Liver; 512x512; CT
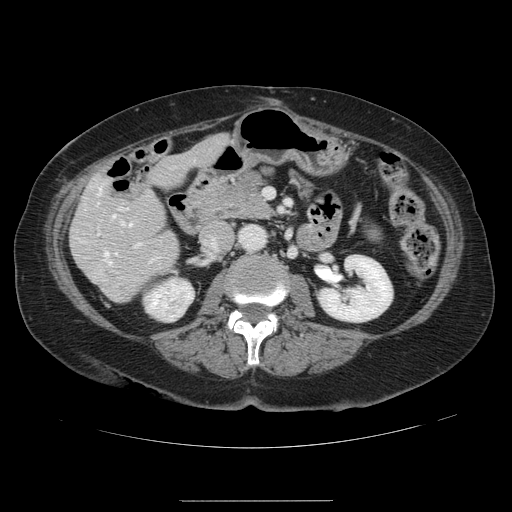 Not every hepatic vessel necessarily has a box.
• hepatic vessel: (134,242,140,246), (150,259,153,260), (118,207,125,210), (108,261,110,263), (104,252,107,255), (120,220,132,225), (115,252,116,253), (97,186,101,194), (97,232,98,234), (112,214,115,217)